CT slice | 512x512

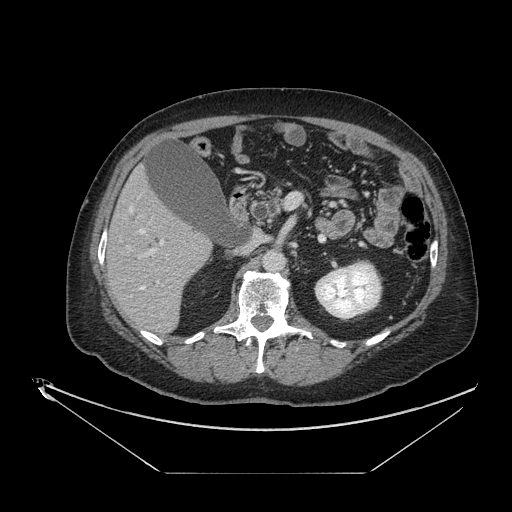

{
  "pancreas": [
    "region(267, 189, 280, 216)"
  ]
}